CT slice; Abdomen; Field of view 364x364 mm 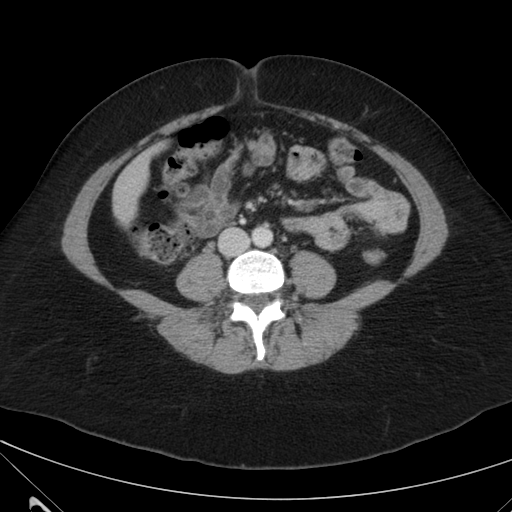 Annotated regions:
* liver: rect(113, 152, 149, 218)